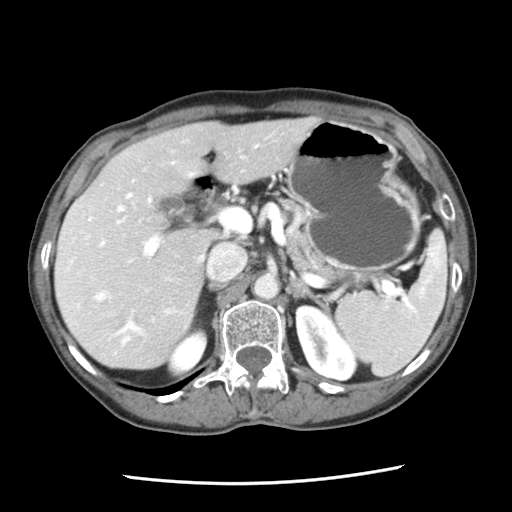 CT scan slice

Segmented structures:
- pancreas: l=278, t=198, r=345, b=279